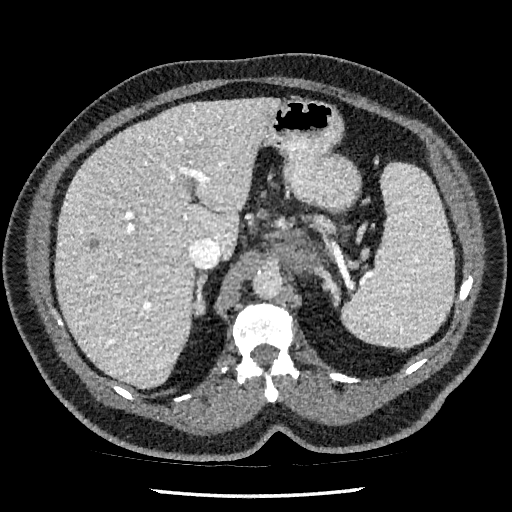
Computed tomography

Liver — x1=55, y1=98, x2=278, y2=387.
Hepatic lesion — x1=85, y1=239, x2=99, y2=248.